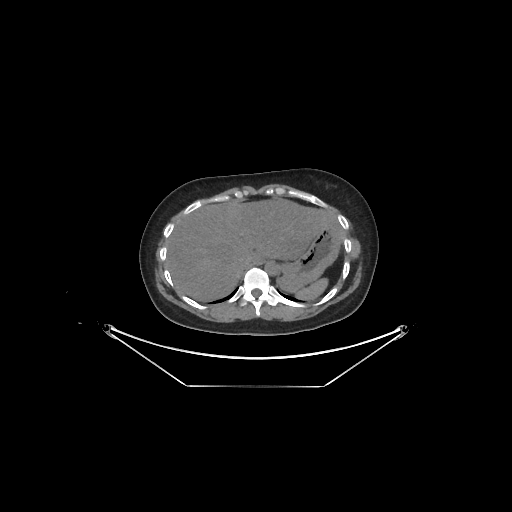

Liver | CT image

The liver is at (164, 197, 346, 300).